240x240, Brain
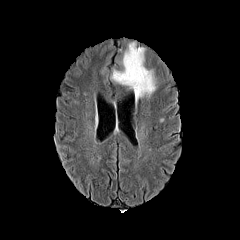
FLAIR MRI.
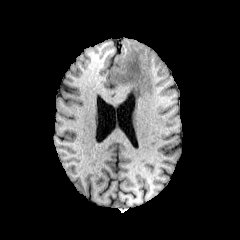
Same slice, T1-weighted MR image.
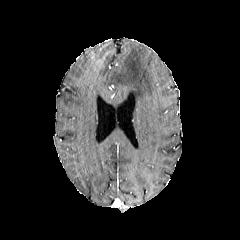
Post-contrast T1-weighted MRI.
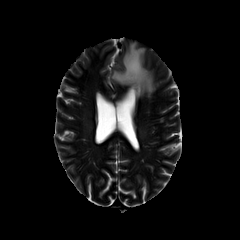
T2-weighted MR of the same slice.
The edema is located at box(110, 42, 155, 101).